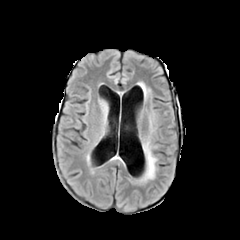
FLAIR MR image.
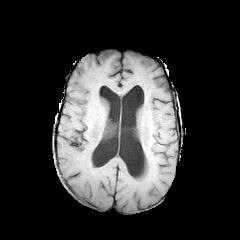
T1-weighted MRI.
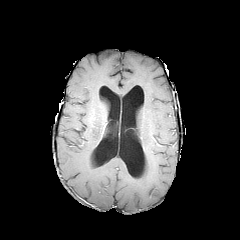
Post-contrast T1-weighted MR of the same slice.
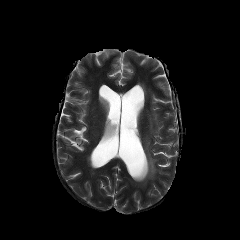
Same slice, T2-weighted magnetic resonance.
Image size 240x240
<segmentation>
  <edema><bbox>140, 135, 157, 180</bbox></edema>
</segmentation>